Field of view 240x240 mm | Slice index 81 | Brain
FLAIR MR image.
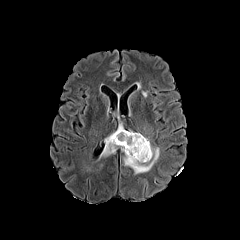
T1-weighted magnetic resonance.
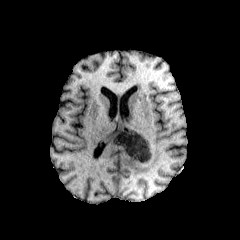
Post-contrast T1-weighted MR.
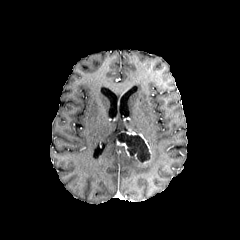
T2-weighted MRI.
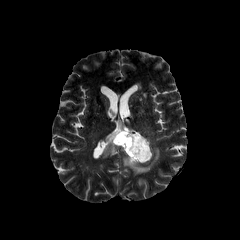
Annotated regions:
* edema: l=121, t=137, r=160, b=174; l=101, t=131, r=119, b=157; l=117, t=113, r=123, b=130
* enhancing tumor: l=137, t=133, r=152, b=164; l=116, t=141, r=129, b=156
* non-enhancing tumor core: l=113, t=131, r=150, b=162